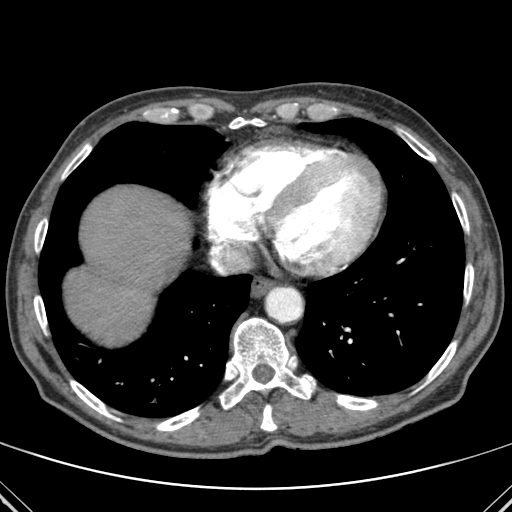

CT image
{"lung": ["bbox=[295, 118, 464, 395]", "bbox=[38, 122, 251, 417]"], "bone": ["bbox=[452, 193, 468, 231]", "bbox=[404, 133, 435, 161]", "bbox=[220, 318, 314, 409]", "bbox=[229, 117, 264, 128]", "bbox=[34, 218, 47, 252]", "bbox=[336, 395, 377, 410]", "bbox=[70, 380, 114, 418]", "bbox=[464, 265, 473, 301]", "bbox=[34, 296, 46, 331]", "bbox=[425, 341, 456, 384]", "bbox=[62, 144, 91, 178]", "bbox=[261, 405, 276, 430]", "bbox=[156, 407, 199, 431]"], "liver": ["bbox=[64, 186, 191, 347]"]}